MR | 320x320 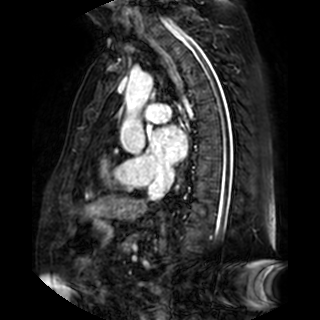 Left atrium at {"x1": 150, "y1": 126, "x2": 186, "y2": 162}.